Slice index 97 | Image width 500 mm | Computed tomography 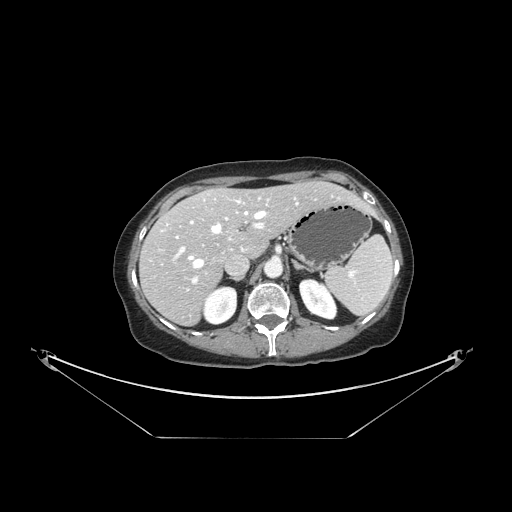 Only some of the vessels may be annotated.
{
  "hepatic_vessel": [
    "<box>212,224,219,232</box>",
    "<box>256,223,262,227</box>",
    "<box>180,248,183,252</box>",
    "<box>193,278,196,281</box>",
    "<box>255,212,264,218</box>"
  ]
}